Field of view 240 mm wide, 1.00 mm slice spacing, Image size 240x240, Head
FLAIR magnetic resonance.
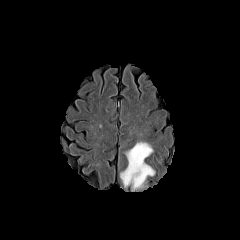
T1-weighted magnetic resonance.
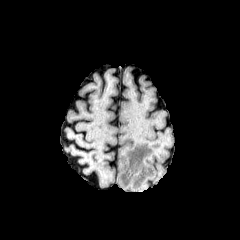
Post-contrast T1-weighted magnetic resonance.
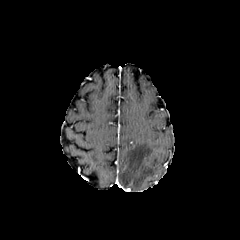
T2-weighted magnetic resonance.
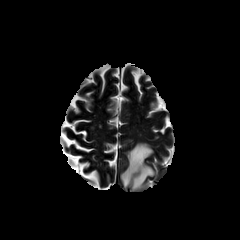
Segmented structures:
- edema: left=120, top=142, right=155, bottom=190